CT, Abdomen

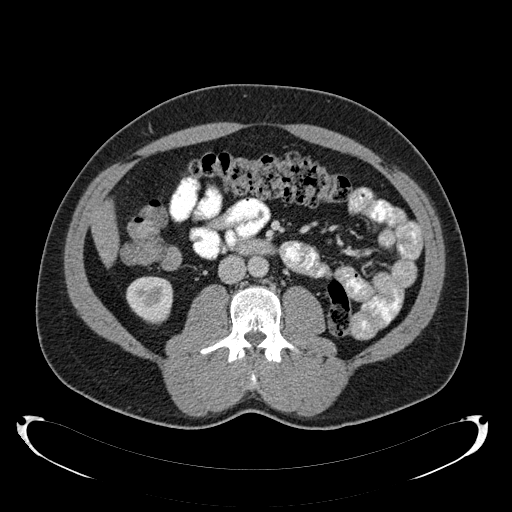
<segmentation>
  <liver>(92,202,117,265)</liver>
  <kidney>(127,277,172,321)</kidney>
</segmentation>